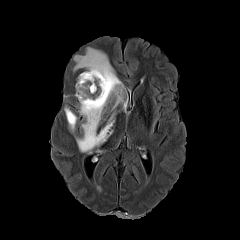
FLAIR MR.
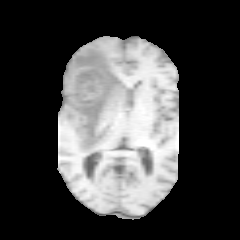
T1-weighted MR.
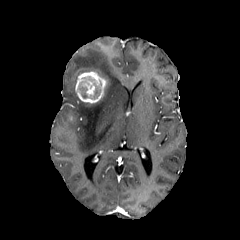
Same slice, post-contrast T1-weighted MR.
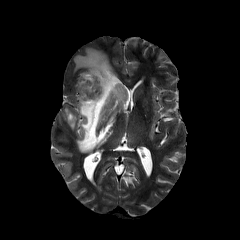
T2-weighted MR.
Head
<segmentation>
  <edema>(x1=64, y1=47, x2=126, y2=154)</edema>
  <non-enhancing_tumor_core>(x1=79, y1=86, x2=87, y2=98), (x1=93, y1=83, x2=101, y2=99)</non-enhancing_tumor_core>
  <enhancing_tumor>(x1=75, y1=71, x2=107, y2=103), (x1=68, y1=113, x2=74, y2=122)</enhancing_tumor>
</segmentation>